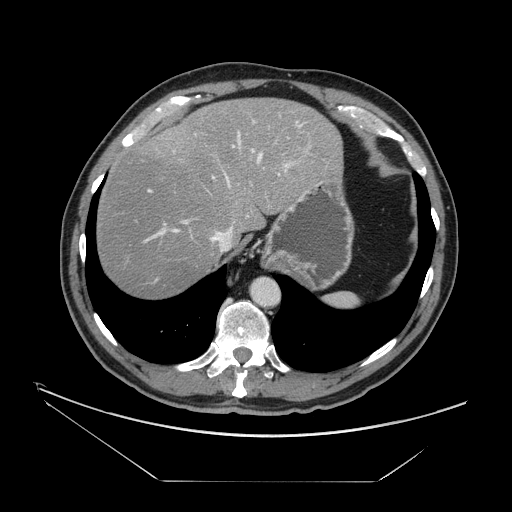 512x512. Computed tomography.

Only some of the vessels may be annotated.
10 hepatic vessel regions appear at <bbox>284, 163, 292, 171</bbox>, <bbox>238, 131, 239, 144</bbox>, <bbox>258, 154, 261, 160</bbox>, <bbox>252, 149, 253, 151</bbox>, <bbox>229, 228, 231, 231</bbox>, <bbox>174, 230, 176, 231</bbox>, <bbox>226, 177, 229, 184</bbox>, <bbox>212, 232, 221, 240</bbox>, <bbox>297, 122, 300, 126</bbox>, <bbox>158, 228, 165, 234</bbox>.